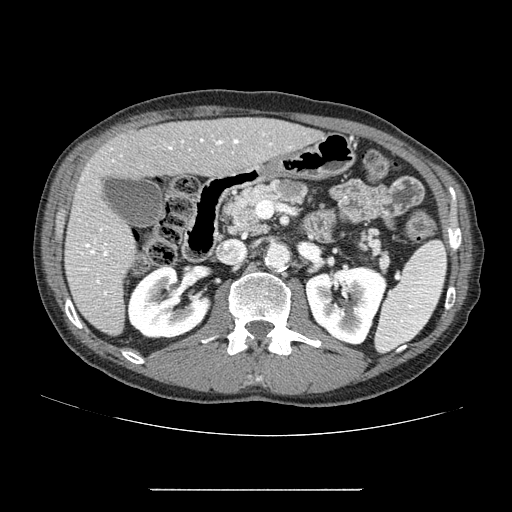
CT slice. Pancreatic tumor = box(278, 180, 303, 201).
Pancreas = box(358, 230, 388, 270); box(224, 180, 310, 234).